Slice 139 of 588; CT slice
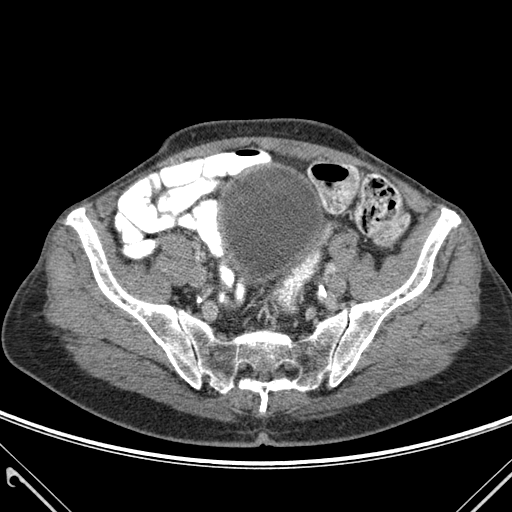

{"bone": ["x1=66 y1=208 x2=460 y2=411"]}